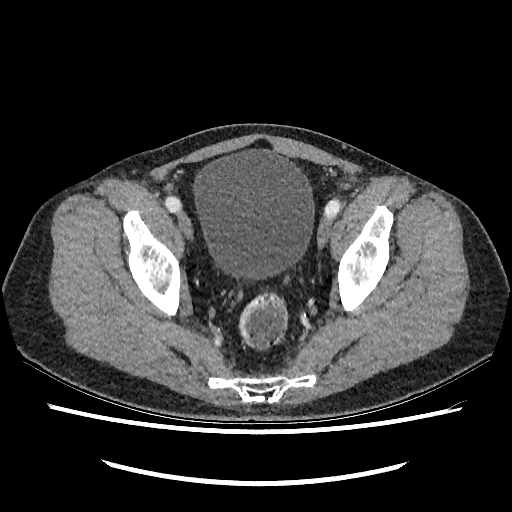 CT image
Urinary bladder = 192 148 314 280.